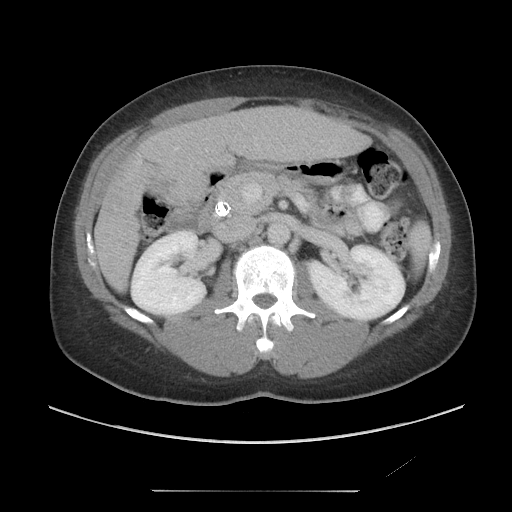 CT image; 512x512
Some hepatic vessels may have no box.
Hepatic vessel at x1=174, y1=146, x2=179, y2=150; x1=206, y1=149, x2=207, y2=150.